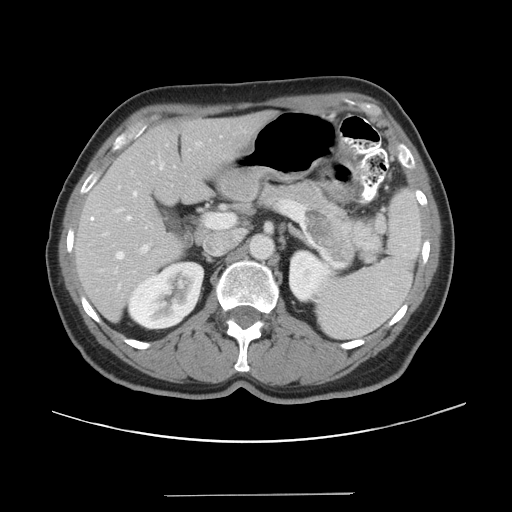 CT slice
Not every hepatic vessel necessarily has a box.
Findings:
* hepatic vessel: box(134, 192, 136, 195); box(102, 233, 107, 235); box(118, 185, 119, 188); box(196, 141, 201, 145); box(114, 267, 117, 273); box(116, 208, 123, 211); box(151, 161, 154, 163); box(118, 284, 120, 289); box(220, 136, 221, 137); box(116, 252, 123, 258); box(158, 155, 163, 169); box(141, 245, 148, 252); box(166, 144, 168, 145); box(127, 216, 130, 219)